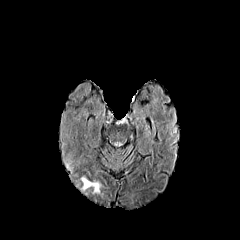
FLAIR MRI.
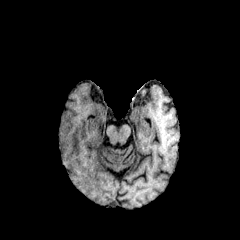
T1-weighted MR image.
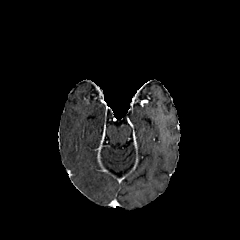
Same slice, post-contrast T1-weighted magnetic resonance.
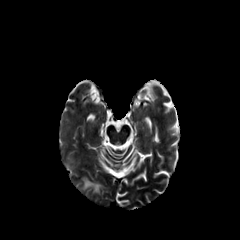
T2-weighted MR image.
Edema: bounding box (81, 177, 101, 193).